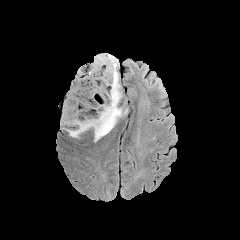
FLAIR MR image.
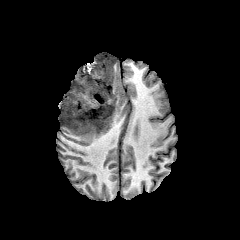
T1-weighted MR image.
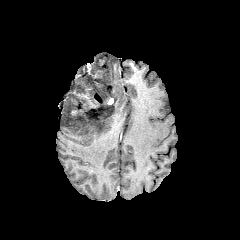
Same slice, post-contrast T1-weighted MRI.
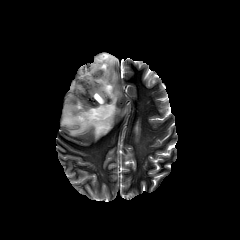
T2-weighted magnetic resonance.
Brain
2 non-enhancing tumor core regions are bounded by bbox=[81, 103, 113, 127]; bbox=[89, 55, 112, 74]. The edema is at bbox=[61, 53, 127, 141].